Brain; Slice 104 of 155; Image width 240 mm
FLAIR MRI.
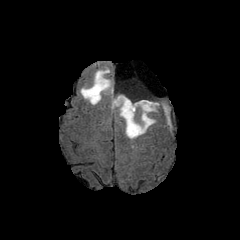
T1-weighted MR.
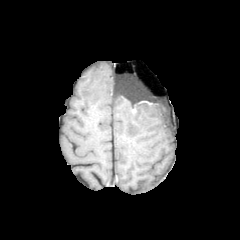
Post-contrast T1-weighted MR.
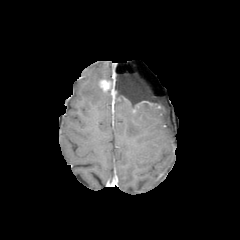
T2-weighted MRI.
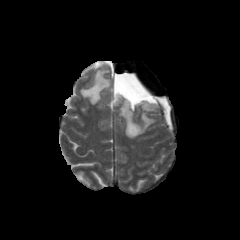
Enhancing tumor = 100 68 115 110.
Non-enhancing tumor core = 115 92 163 105.
Edema = 114 80 123 93, 114 96 169 138, 80 65 111 105.